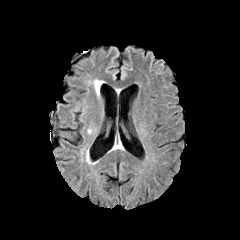
FLAIR MRI.
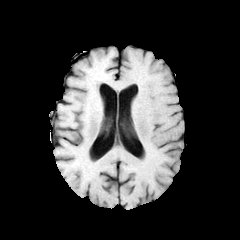
T1-weighted magnetic resonance.
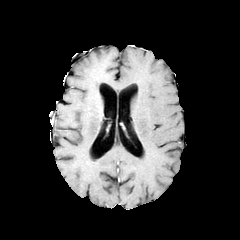
Post-contrast T1-weighted MR image.
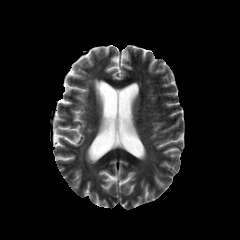
Same slice, T2-weighted MR image.
240x240 px.
edema:
  - 92, 80, 101, 98